512x512, CT slice
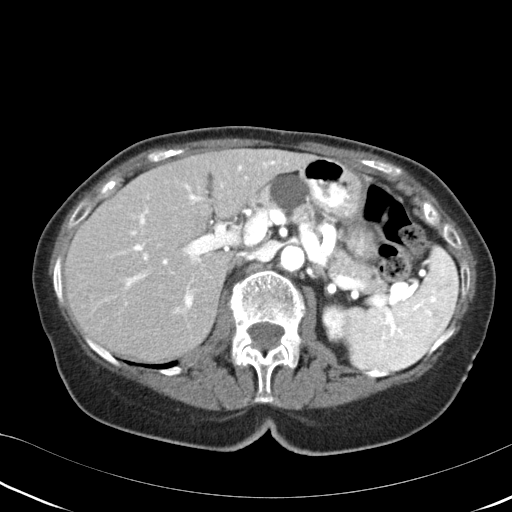 Pancreatic tumor at box(271, 175, 308, 213).
Pancreas at box(249, 179, 385, 291).